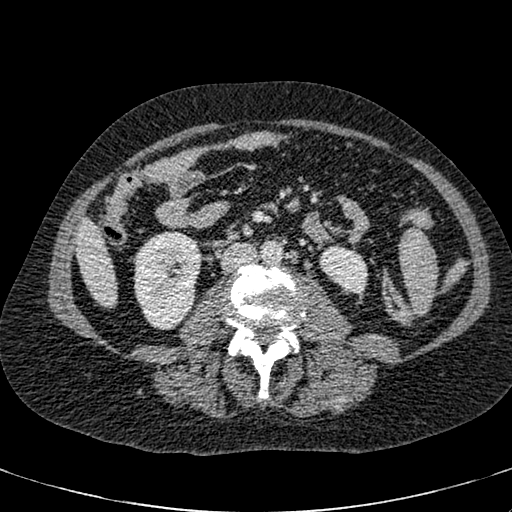 Abdomen. Image size 512x512. Computed tomography.

2 kidney regions are located at [320,246,364,292], [135,232,200,329]. The liver appears at [75,219,116,305].